Computed tomography, Slice index 24, 512x512

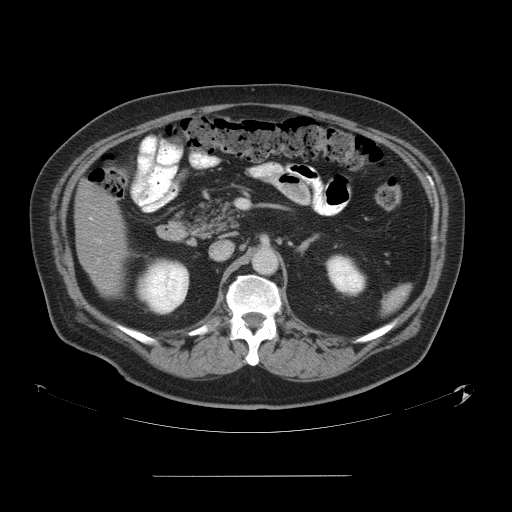

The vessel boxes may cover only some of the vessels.
hepatic vessel: 98, 259, 99, 260; 90, 218, 92, 219